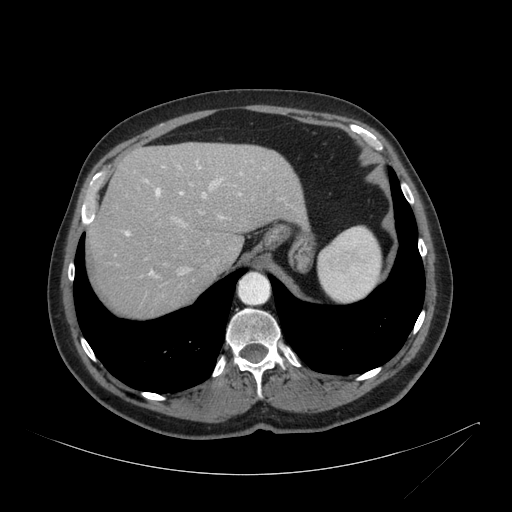 CT scan slice

Liver at x1=87, y1=143, x2=307, y2=316.